MRI
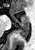

Anterior hippocampus = bbox(11, 14, 28, 23).
Posterior hippocampus = bbox(17, 24, 29, 38).